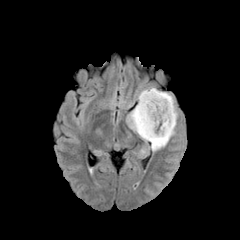
FLAIR magnetic resonance.
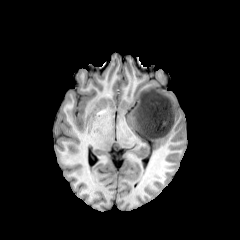
T1-weighted MR.
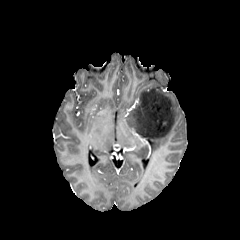
Post-contrast T1-weighted MR image.
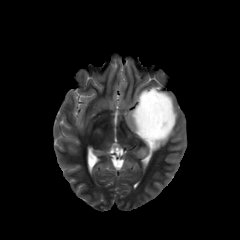
T2-weighted MRI.
Brain
The non-enhancing tumor core is located at <bbox>132, 88, 173, 149</bbox>. 4 edema regions appear at <bbox>126, 104, 137, 129</bbox>, <bbox>134, 84, 179, 152</bbox>, <bbox>140, 140, 148, 155</bbox>, <bbox>114, 92, 133, 108</bbox>.